Slice 117/217. CT image. Image size 512x512.
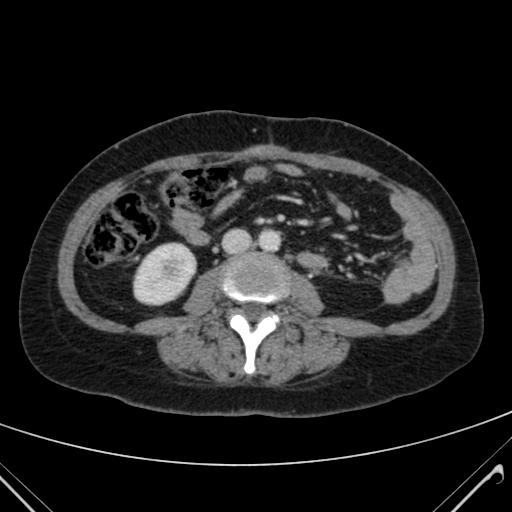
Kidney: <box>135,244,194,303</box>.